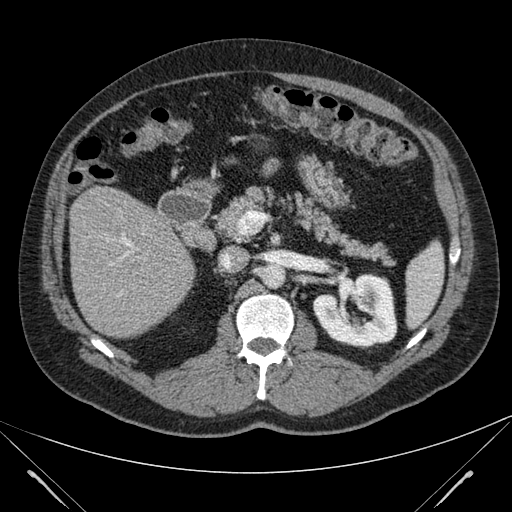
Image size 512x512, CT scan slice, Abdomen
The kidney is bounded by 314,275,395,345. The liver is bounded by 70,186,194,337.